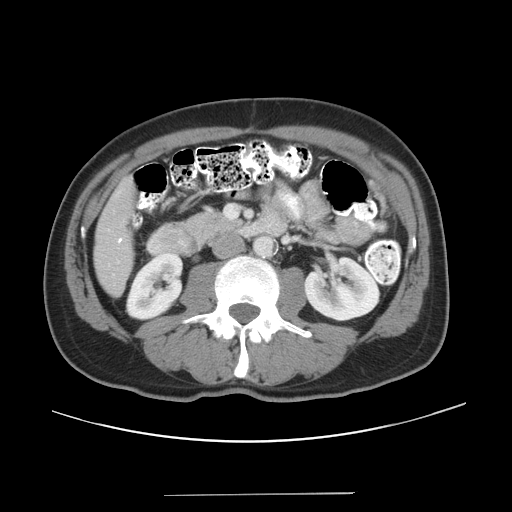
Computed tomography | Image size 512x512
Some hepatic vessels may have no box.
- hepatic vessel: [x1=118, y1=239, x2=120, y2=241]